Head | Slice index 99
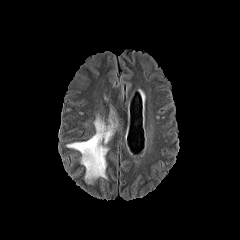
FLAIR magnetic resonance.
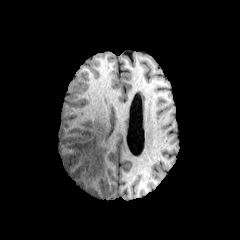
T1-weighted MR image of the same slice.
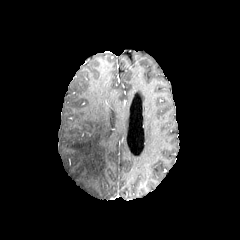
Post-contrast T1-weighted MR image.
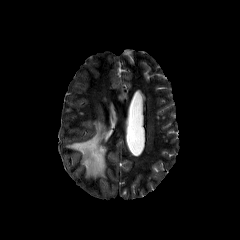
Same slice, T2-weighted magnetic resonance.
The edema is located at 66,113,118,183.